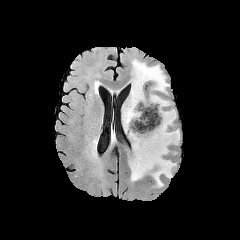
FLAIR MRI.
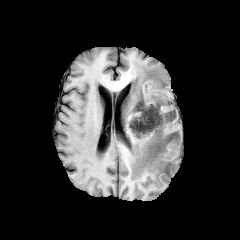
T1-weighted MR.
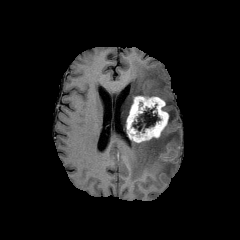
Post-contrast T1-weighted MRI.
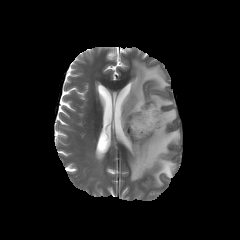
T2-weighted MR image of the same slice.
Head
{"enhancing_tumor": ["126, 96, 168, 142"], "edema": ["121, 59, 169, 121", "129, 102, 179, 186"], "non-enhancing_tumor_core": ["130, 104, 161, 132", "164, 111, 172, 129", "154, 138, 168, 151", "124, 116, 132, 139"]}